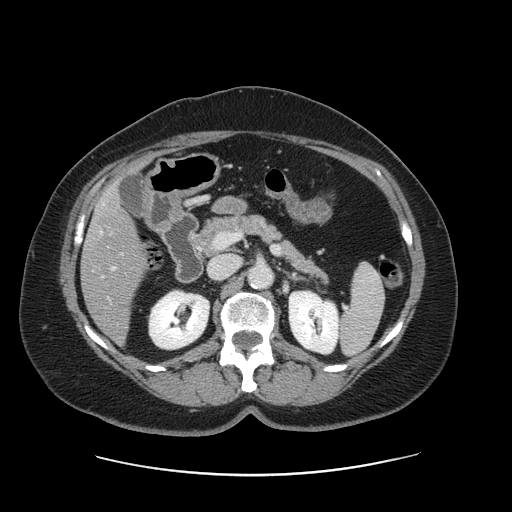 Computed tomography. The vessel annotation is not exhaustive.
hepatic_vessel:
  - <bbox>112, 266, 115, 269</bbox>
  - <bbox>101, 231, 102, 233</bbox>